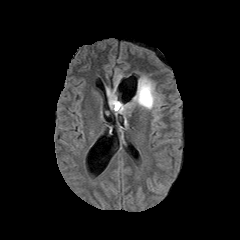
FLAIR magnetic resonance.
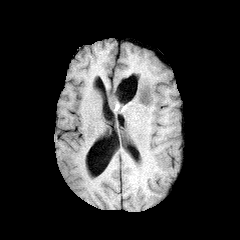
T1-weighted MR.
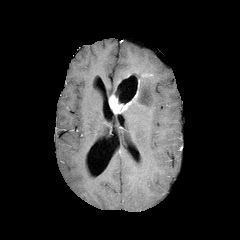
Same slice, post-contrast T1-weighted MR image.
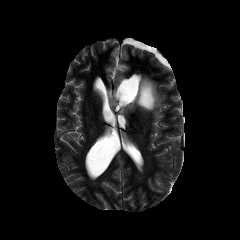
T2-weighted MR image of the same slice.
<segmentation>
  <non-enhancing_tumor_core>bbox=[136, 86, 148, 105]</non-enhancing_tumor_core>
  <enhancing_tumor>bbox=[109, 94, 129, 113]</enhancing_tumor>
  <edema>bbox=[106, 74, 164, 116]</edema>
</segmentation>